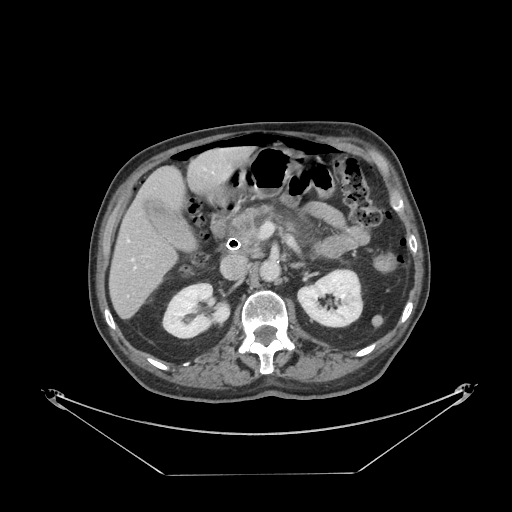

CT image. - pancreas: (left=231, top=207, right=299, bottom=250)
- pancreatic tumor: (left=233, top=221, right=250, bottom=234)